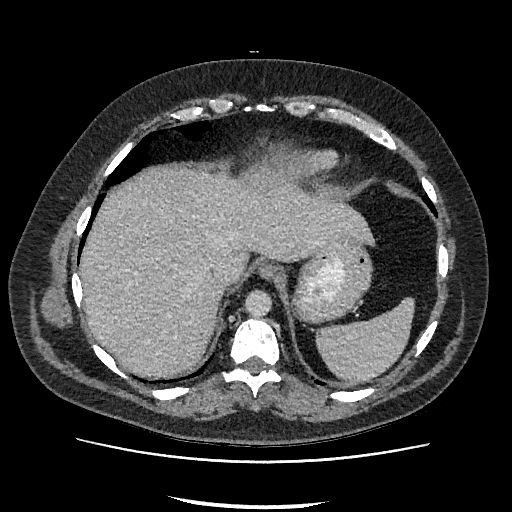

Computed tomography
The liver is bounded by (81, 169, 371, 376).